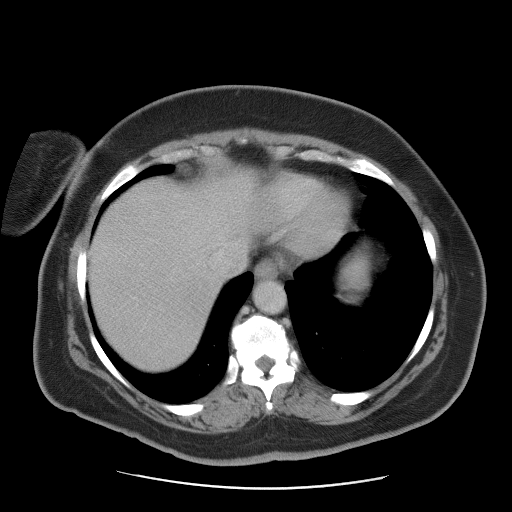
CT slice

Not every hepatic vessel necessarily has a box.
<segmentation>
  <hepatic_vessel>{"x1": 213, "y1": 249, "x2": 230, "y2": 268}</hepatic_vessel>
</segmentation>